Head | Slice index 78
FLAIR MRI.
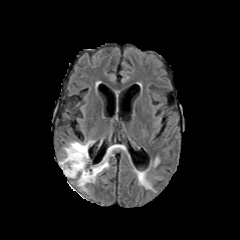
T1-weighted MRI.
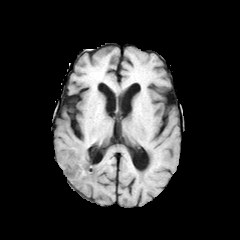
Post-contrast T1-weighted MR image.
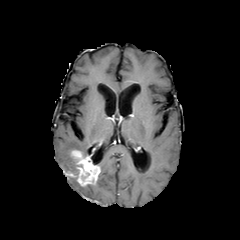
T2-weighted MRI.
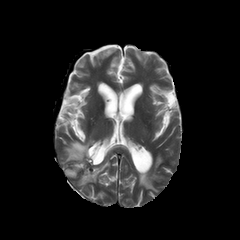
The enhancing tumor is bounded by [70,150,99,185]. The non-enhancing tumor core is bounded by [63,157,81,178]. 3 edema regions appear at [98,157,108,171], [61,140,89,169], [136,158,159,188].